Slice 6/39, 34x49 px, MRI slice, Field of view 34 mm wide, 1.00 mm slice spacing
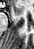

The anterior hippocampus is bounded by bbox(14, 7, 20, 14).